Field of view 240 mm wide, 1.00 mm slice spacing | Brain
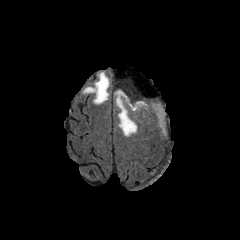
FLAIR MR.
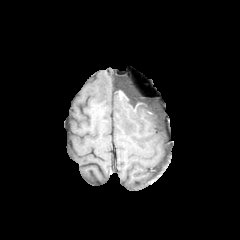
T1-weighted MR.
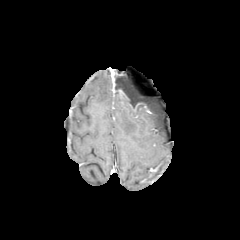
Same slice, post-contrast T1-weighted MR image.
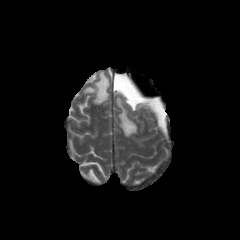
T2-weighted MR.
2 edema regions are bounded by region(114, 86, 163, 136); region(82, 72, 110, 104). 2 non-enhancing tumor core regions appear at region(121, 90, 141, 105); region(144, 100, 162, 117).